CT image, Field of view 420x420 mm, Slice index 29
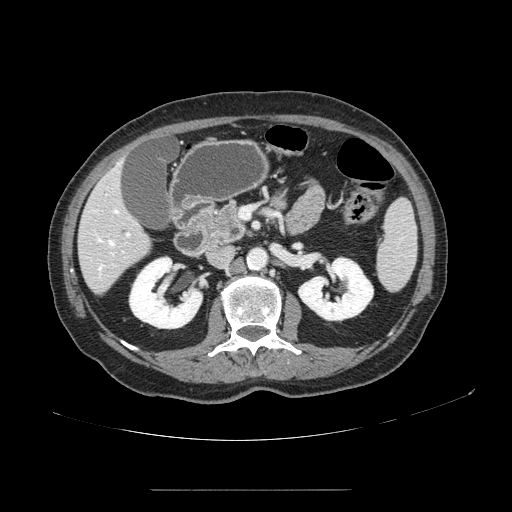 Pancreas at {"x1": 203, "y1": 201, "x2": 247, "y2": 243}.
Pancreatic tumor at {"x1": 205, "y1": 208, "x2": 236, "y2": 233}.